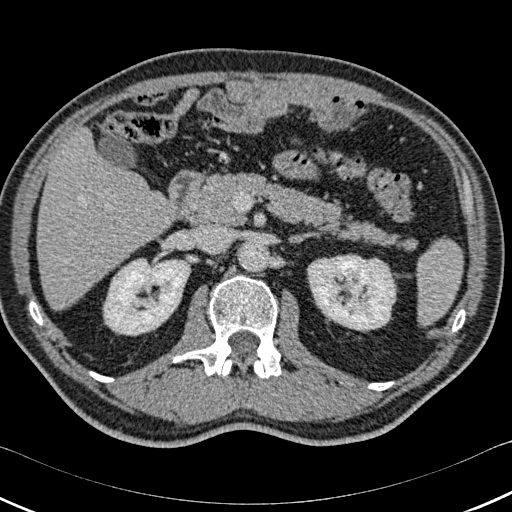 CT; Abdomen; Image size 512x512
Segmented structures:
- kidney: box(104, 259, 189, 334); box(308, 256, 395, 329)
- bone: box(30, 302, 42, 324); box(368, 382, 393, 390); box(452, 310, 464, 331); box(173, 276, 281, 378); box(90, 372, 113, 382)
- liver: box(37, 128, 167, 308)